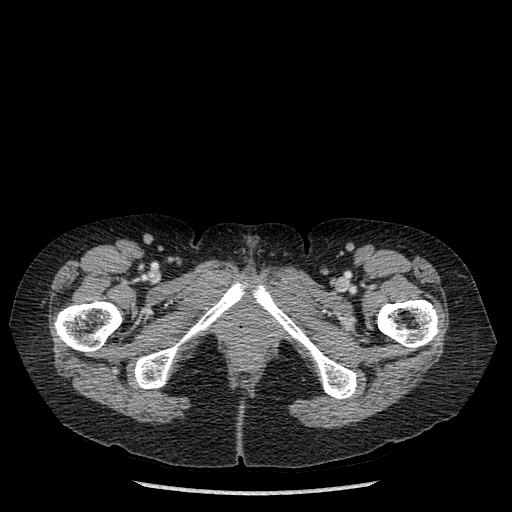
Image size 512x512; CT slice
3 bone regions appear at bbox=[54, 300, 121, 352]; bbox=[134, 277, 356, 399]; bbox=[377, 299, 439, 348].